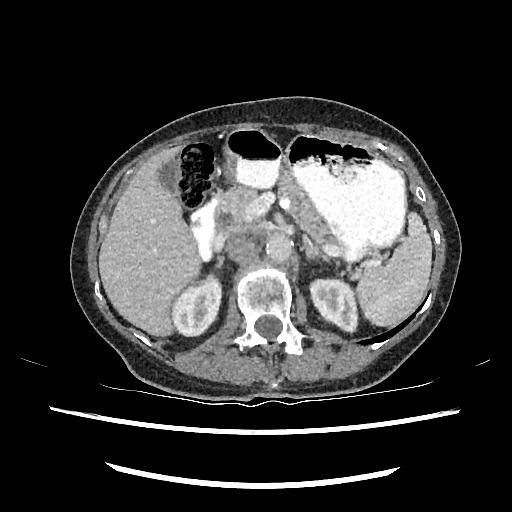 Abdomen; 512x512; CT slice

2 kidney regions appear at (x1=311, y1=280, x2=356, y2=329), (x1=173, y1=281, x2=220, y2=335). The liver lies within (x1=99, y1=148, x2=199, y2=335).